Slice index 66, Brain
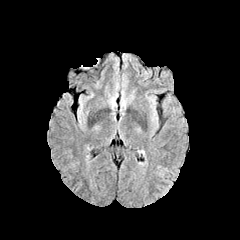
FLAIR MRI.
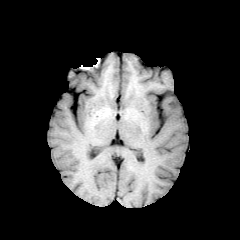
Same slice, T1-weighted magnetic resonance.
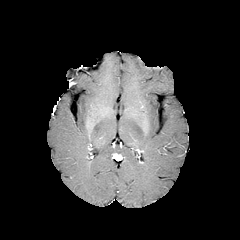
Post-contrast T1-weighted MRI.
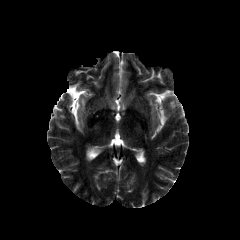
T2-weighted MR image.
{"edema": ["rect(149, 98, 157, 124)"]}